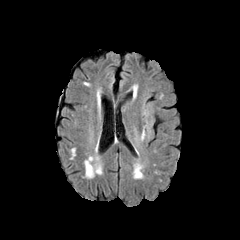
FLAIR MR.
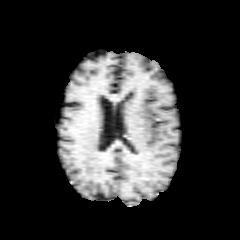
Same slice, T1-weighted MR.
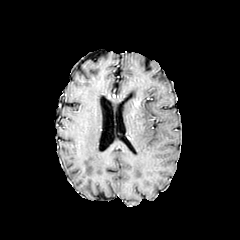
Post-contrast T1-weighted magnetic resonance.
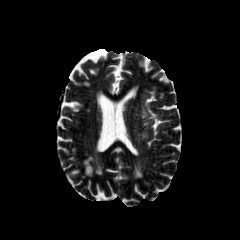
Same slice, T2-weighted magnetic resonance.
240x240 px
Findings:
* edema: box(142, 104, 150, 130)